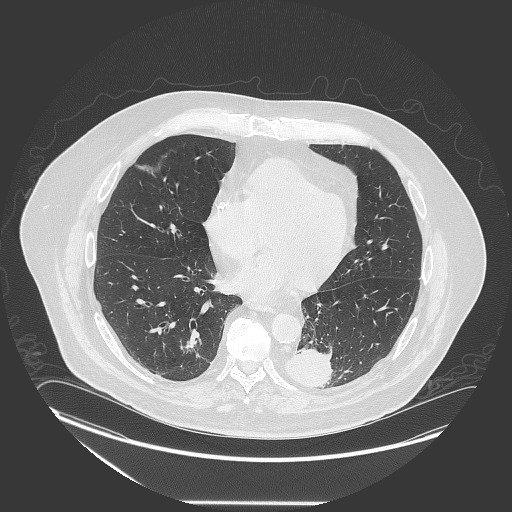 CT image
Lung tumor: 284:337:335:389.